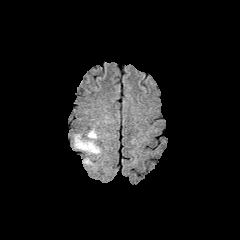
FLAIR magnetic resonance.
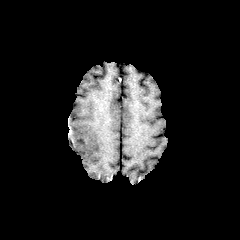
T1-weighted MR of the same slice.
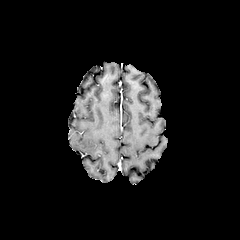
Post-contrast T1-weighted magnetic resonance.
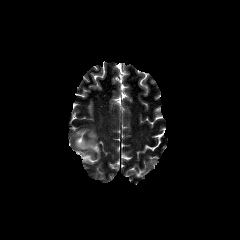
T2-weighted MR image of the same slice.
Brain.
Edema = x1=73, y1=128, x2=101, y2=164.